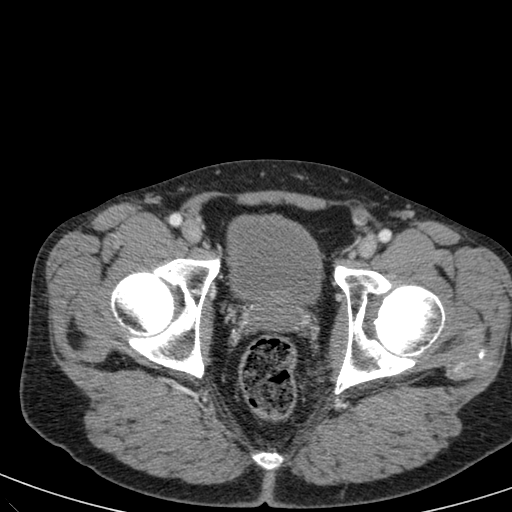
CT; Pelvis
urinary_bladder:
  - 227,214,321,304